240x240
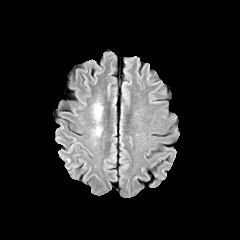
FLAIR magnetic resonance.
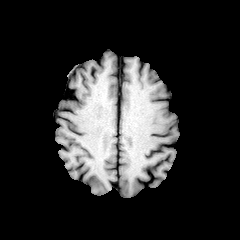
T1-weighted MR image.
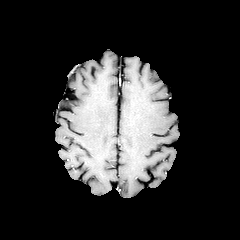
Post-contrast T1-weighted magnetic resonance.
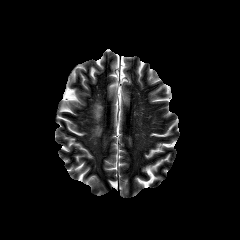
Same slice, T2-weighted MRI.
edema: (left=91, top=99, right=103, bottom=139)